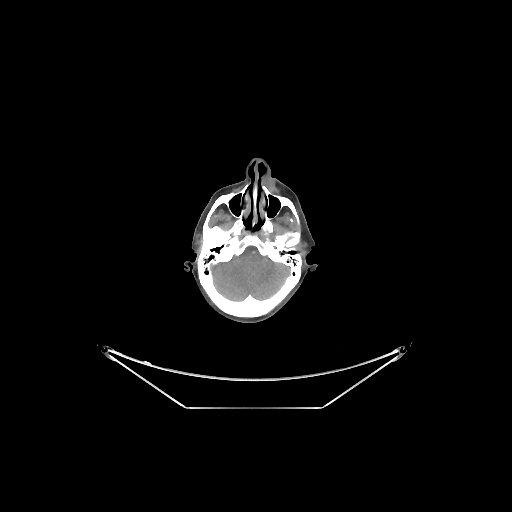

CT. Head.
Brain at 210 245 290 301.
Bone at 262 186 299 223, 253 186 256 213, 197 184 301 317.